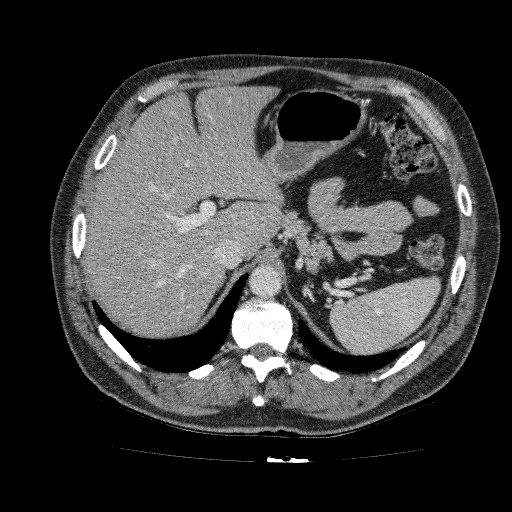

CT slice.

Segmented structures:
• liver: (left=85, top=85, right=283, bottom=337)